Image size 240x240
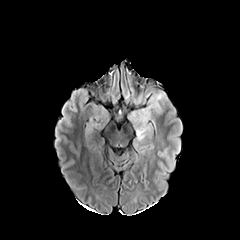
FLAIR MR.
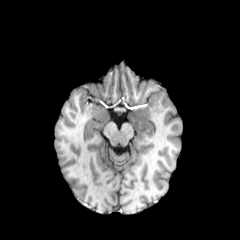
Same slice, T1-weighted MR image.
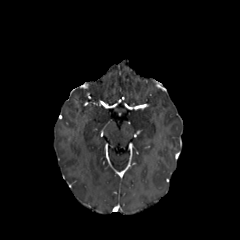
Same slice, post-contrast T1-weighted MR image.
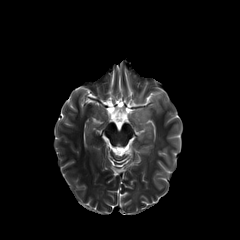
T2-weighted MR of the same slice.
edema:
  - (x1=130, y1=87, x2=149, y2=105)
  - (x1=121, y1=77, x2=130, y2=102)
  - (x1=128, y1=94, x2=163, y2=150)